Computed tomography
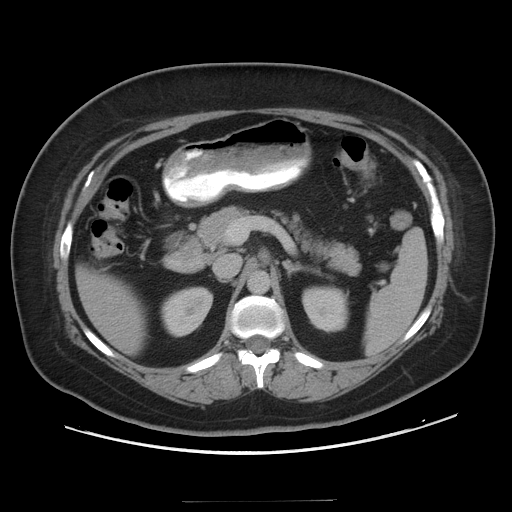

{
  "colon_tumor": [
    "(x1=340, y1=147, x2=368, y2=169)"
  ]
}